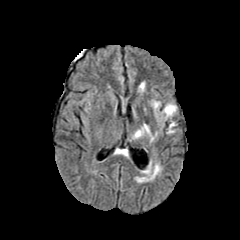
FLAIR MR.
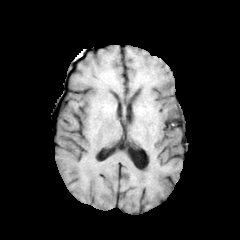
T1-weighted MR.
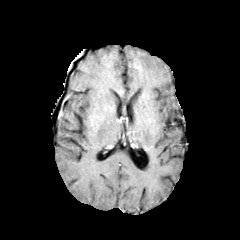
Post-contrast T1-weighted MR image.
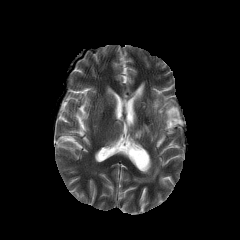
T2-weighted MRI of the same slice.
Brain
Annotated regions:
* edema: box(138, 82, 145, 94); box(147, 165, 160, 177); box(135, 124, 149, 137); box(167, 122, 176, 133); box(151, 97, 177, 121)